Brain | Image width 240 mm
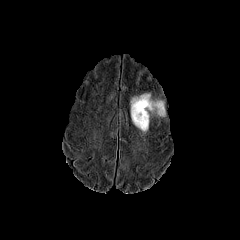
FLAIR MRI.
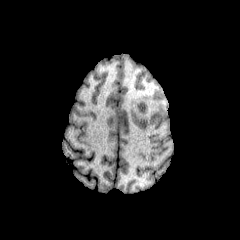
T1-weighted MR image.
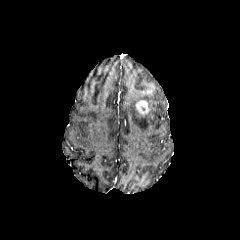
Post-contrast T1-weighted MRI of the same slice.
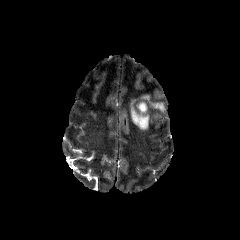
T2-weighted MR image.
Segmented structures:
- edema: <box>131,93,165,130</box>
- enhancing tumor: <box>135,100,148,114</box>